Computed tomography 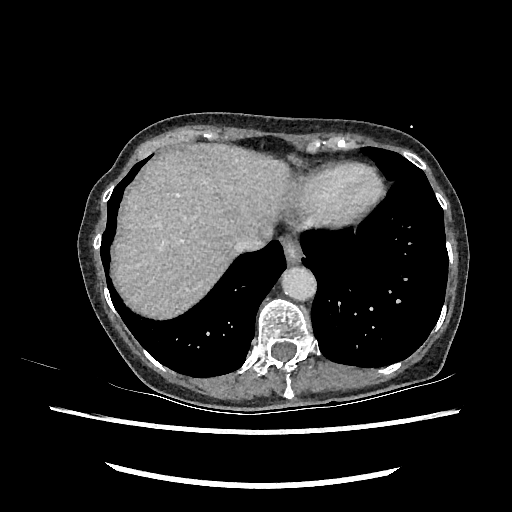

Annotated regions:
- liver: (x1=115, y1=144, x2=290, y2=316)